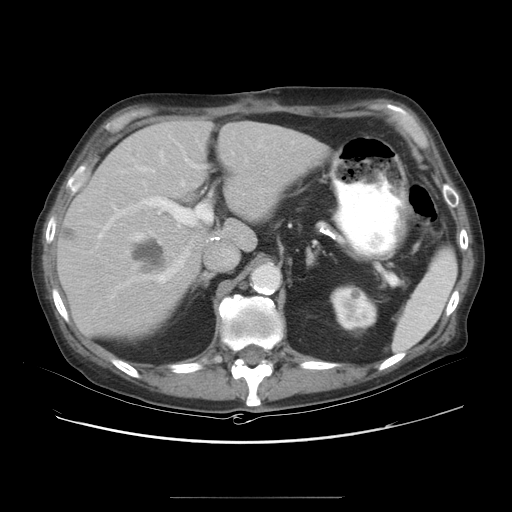

Abdomen; CT image
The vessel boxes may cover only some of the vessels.
Liver tumor = <box>63,228,74,239</box>, <box>133,241,162,266</box>.
Hepatic vessel = <box>131,233,142,239</box>, <box>97,197,212,238</box>, <box>231,150,234,154</box>, <box>159,151,164,162</box>, <box>141,247,189,282</box>.